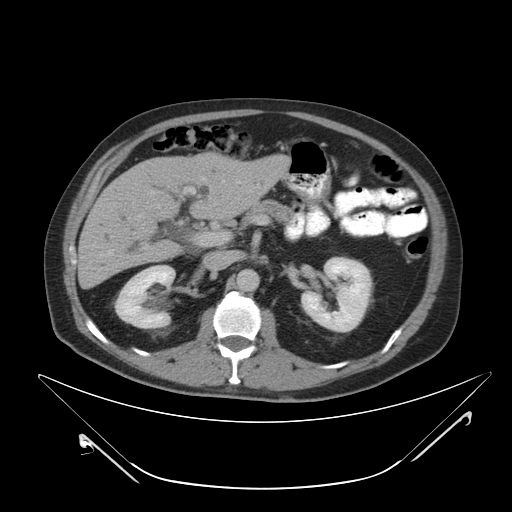 CT slice
Pancreas = 252, 200, 291, 222.